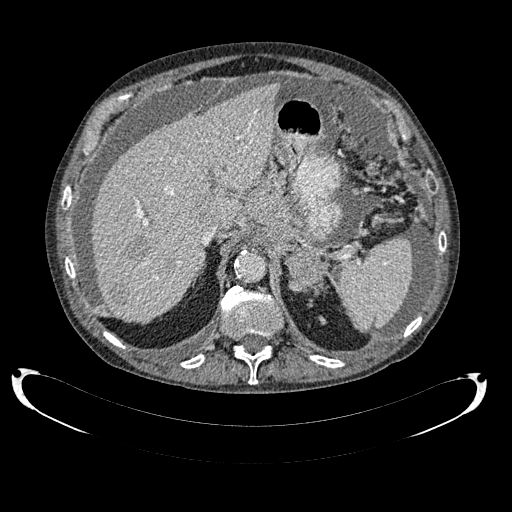 Computed tomography
Segmented structures:
- hepatic lesion: left=109, top=284, right=127, bottom=304; left=123, top=235, right=152, bottom=262; left=192, top=194, right=209, bottom=218; left=166, top=259, right=174, bottom=268
- liver: left=92, top=82, right=278, bottom=321